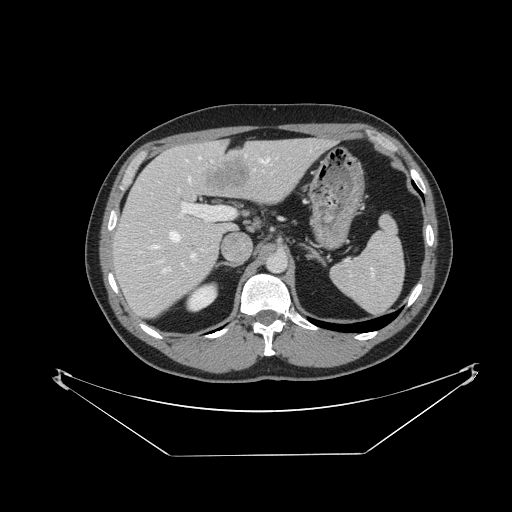 Computed tomography, 512x512 px

Annotated regions:
* spleen: [331,214,404,314]